Slice 40 of 155 | 240x240 | Brain
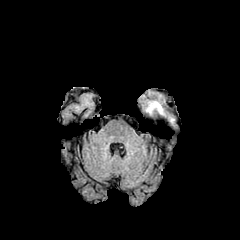
FLAIR MR image.
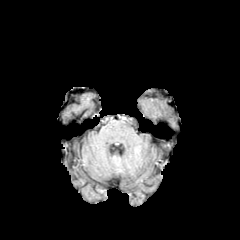
T1-weighted magnetic resonance.
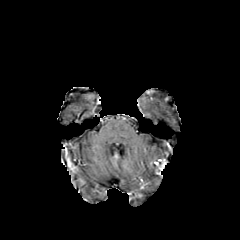
Post-contrast T1-weighted MRI.
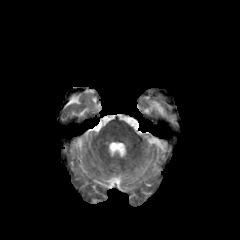
Same slice, T2-weighted MR.
edema: 145:101:167:116